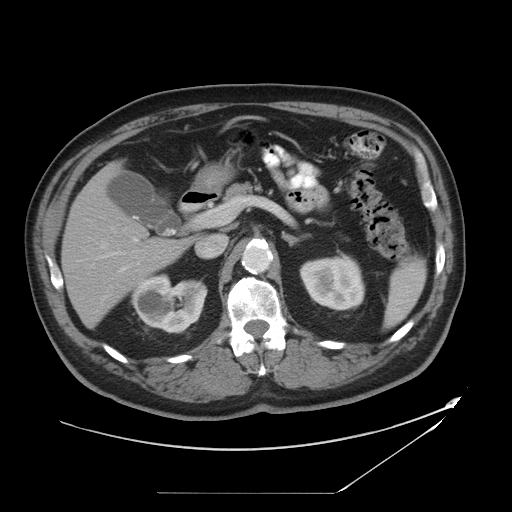 CT slice; Liver; 512x512

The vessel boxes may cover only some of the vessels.
11 hepatic vessel regions are bounded by (118,266,127,272), (132,238,137,241), (114,231,116,235), (100,242,107,248), (137,262,139,263), (97,250,125,258), (161,245,177,254), (123,227,126,233), (155,256,158,257), (132,251,139,257), (101,291,108,301).